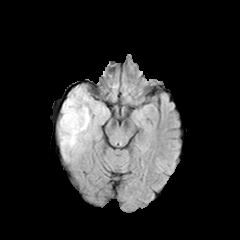
FLAIR MRI.
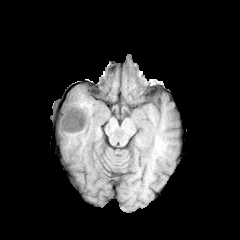
T1-weighted MR image.
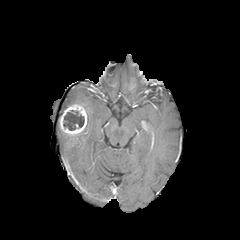
Post-contrast T1-weighted MR image.
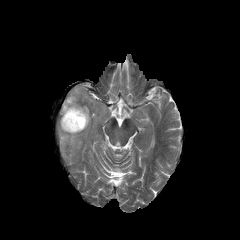
T2-weighted MR image.
240x240 px. Head.
enhancing tumor: x1=59, y1=104, x2=86, y2=135 | edema: x1=59, y1=104, x2=91, y2=161; x1=61, y1=86, x2=108, y2=117 | non-enhancing tumor core: x1=63, y1=110, x2=84, y2=130